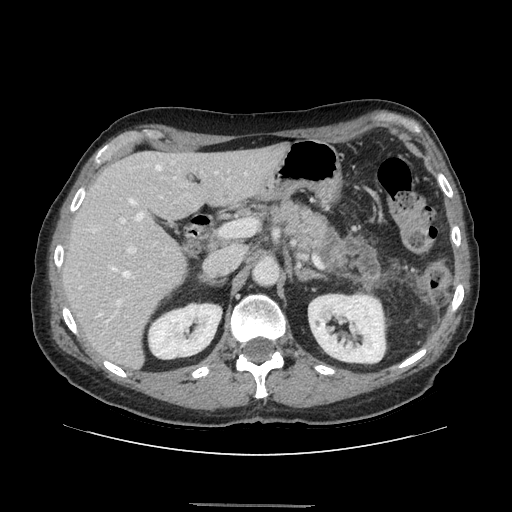

Image size 512x512, Computed tomography
pancreas: (271,203,330,248)